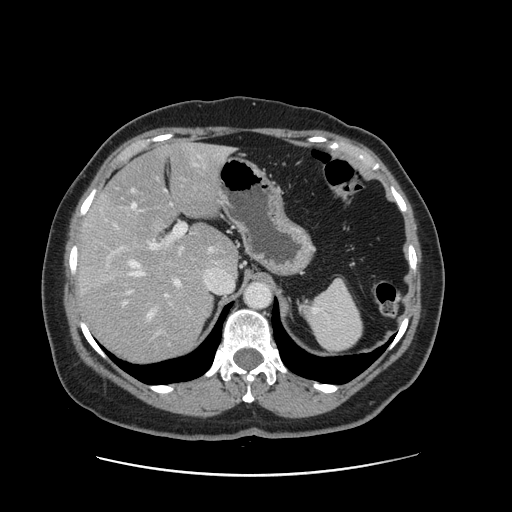 CT image
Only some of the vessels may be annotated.
13 hepatic vessel regions are bounded by box=[115, 225, 117, 226]; box=[175, 280, 179, 285]; box=[127, 291, 131, 293]; box=[166, 294, 167, 295]; box=[179, 247, 183, 253]; box=[122, 301, 126, 304]; box=[108, 256, 111, 262]; box=[131, 189, 135, 191]; box=[193, 163, 197, 165]; box=[130, 261, 143, 276]; box=[147, 311, 153, 319]; box=[148, 241, 158, 248]; box=[113, 247, 124, 253].